Brain
FLAIR MR.
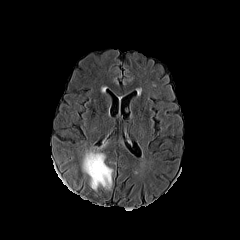
T1-weighted magnetic resonance.
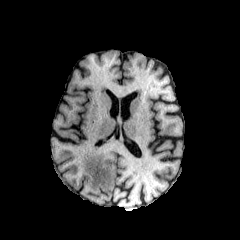
Post-contrast T1-weighted magnetic resonance.
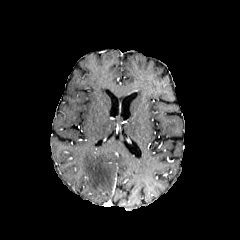
T2-weighted MRI.
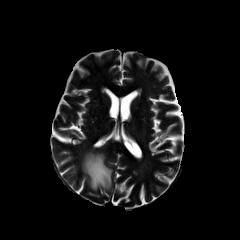
{"edema": ["l=82, t=149, r=111, b=191"]}